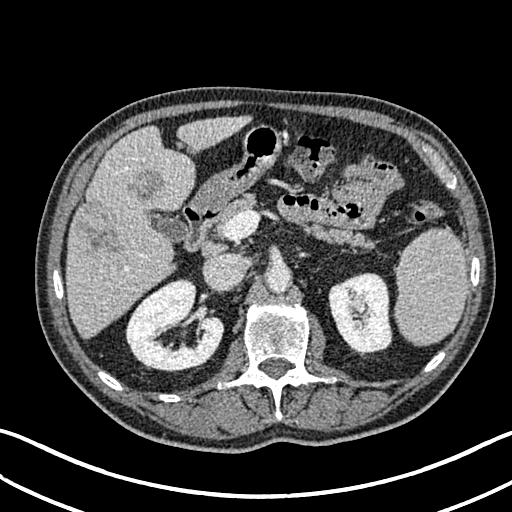

Image size 512x512; CT
{"liver_lesion": ["box=[78, 203, 126, 253]", "box=[129, 169, 161, 198]"], "liver": ["box=[67, 117, 249, 336]"], "kidney": ["box=[127, 280, 223, 370]", "box=[329, 274, 390, 352]"]}